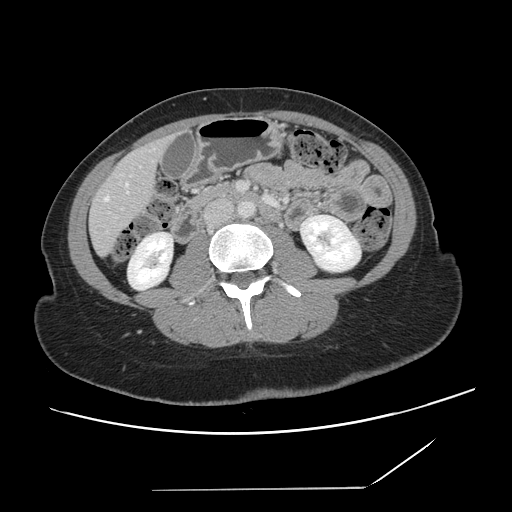

Computed tomography. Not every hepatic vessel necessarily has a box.
Hepatic vessel: (126, 183, 127, 185), (127, 191, 128, 193), (105, 196, 108, 200).